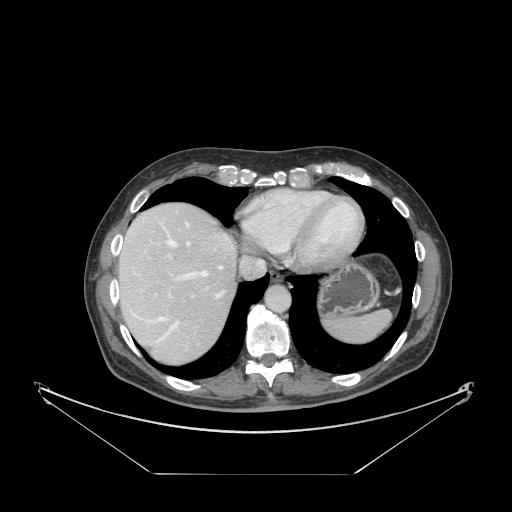 CT slice
The spleen lies within [324, 310, 392, 343].